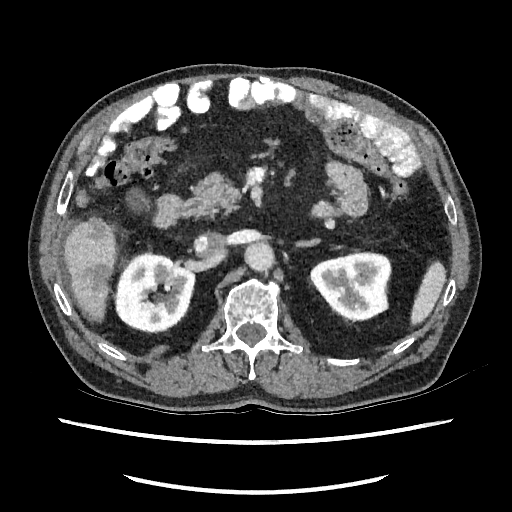

Liver. Computed tomography.
<segmentation>
  <liver>x1=65, y1=218, x2=115, y2=320</liver>
  <liver_lesion>x1=84, y1=264, x2=111, y2=289; x1=88, y1=218, x2=106, y2=240</liver_lesion>
  <kidney>x1=114, y1=252, x2=195, y2=332; x1=310, y1=252, x2=390, y2=321</kidney>
</segmentation>